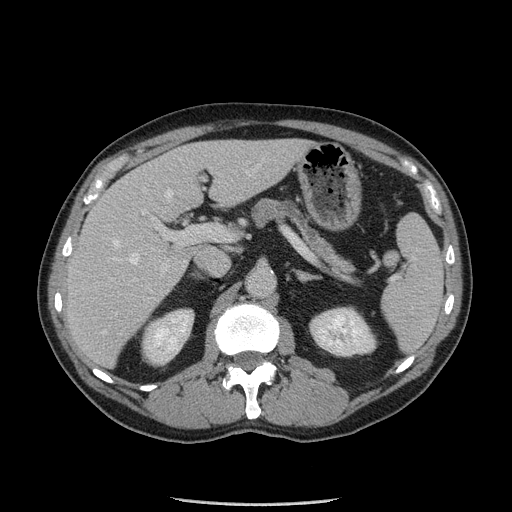 Image size 512x512 | CT scan slice
The pancreatic tumor appears at <bbox>283, 200, 295, 215</bbox>. The pancreas appears at <bbox>250, 198, 356, 277</bbox>.